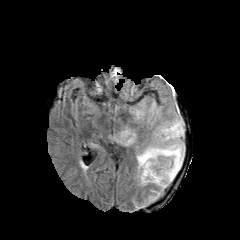
FLAIR MRI.
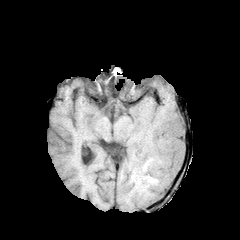
T1-weighted magnetic resonance of the same slice.
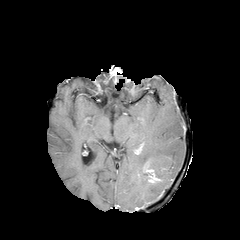
Post-contrast T1-weighted magnetic resonance.
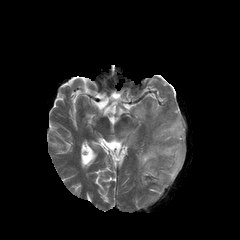
T2-weighted MR image.
Brain
<segmentation>
  <non-enhancing_tumor_core>box(145, 168, 161, 182)</non-enhancing_tumor_core>
  <edema>box(137, 141, 184, 190); box(149, 189, 160, 200); box(161, 117, 184, 141)</edema>
</segmentation>